Slice index 30. Brain.
FLAIR MRI.
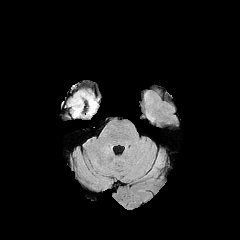
T1-weighted MR image.
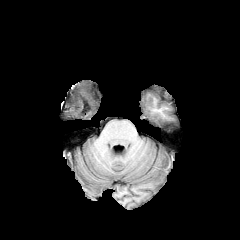
Post-contrast T1-weighted MR.
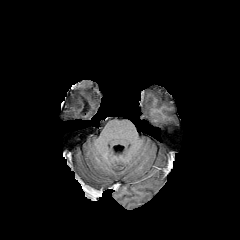
T2-weighted MRI.
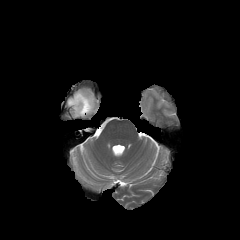
<segmentation>
  <edema>68:90:98:117</edema>
  <non-enhancing_tumor_core>72:94:85:107</non-enhancing_tumor_core>
</segmentation>